CT; Slice 462/908; 512x512

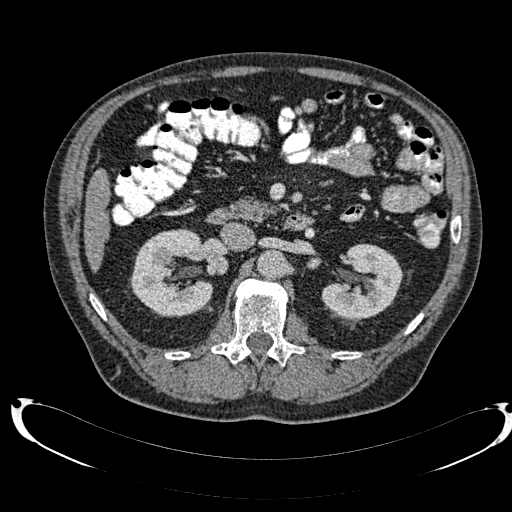

2 kidney regions are bounded by 322,244,402,320; 131,229,230,316. The liver appears at 83,168,109,270.